Magnetic resonance. Slice 13/42. Hippocampus. 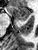 Posterior hippocampus — 19,20,25,20.
Anterior hippocampus — 8,6,29,19.